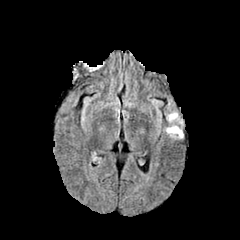
FLAIR magnetic resonance.
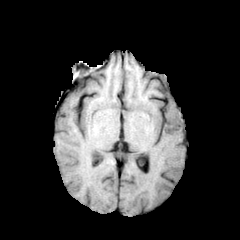
T1-weighted MR.
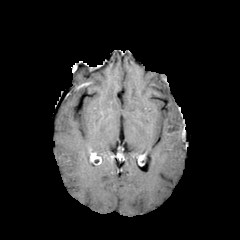
Same slice, post-contrast T1-weighted MR image.
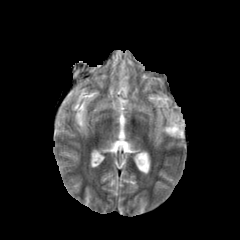
T2-weighted MR image of the same slice.
edema:
  - box(152, 99, 160, 113)
  - box(163, 102, 183, 139)